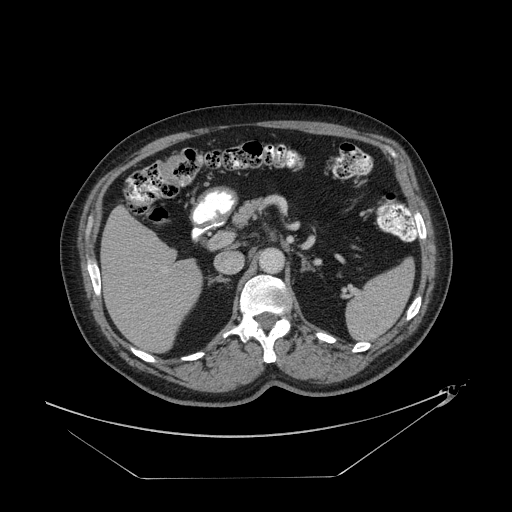 CT slice

colon tumor: (x1=159, y1=155, x2=189, y2=186)